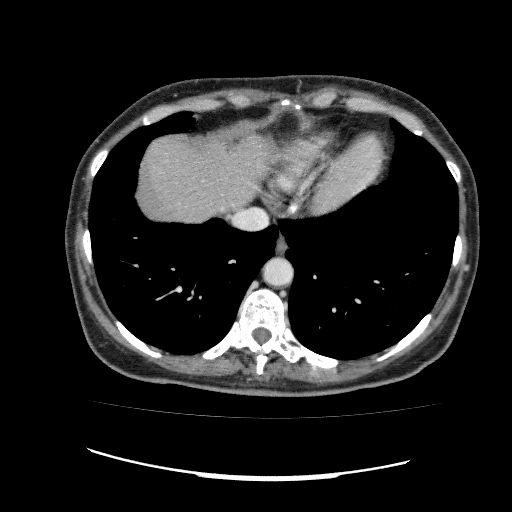
CT.
- liver: (x1=136, y1=131, x2=278, y2=224)
- focal liver lesion: (x1=225, y1=147, x2=233, y2=154)